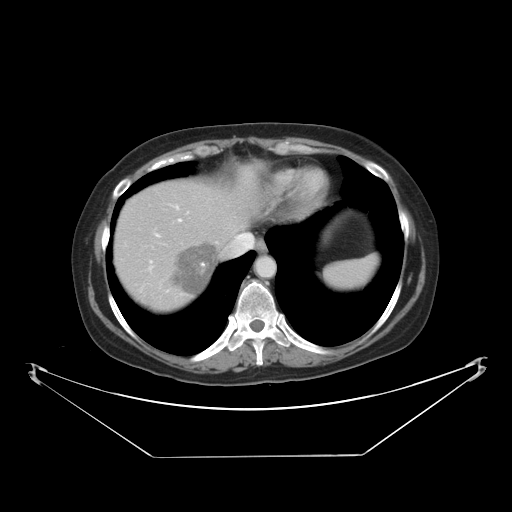

CT slice

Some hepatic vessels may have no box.
<segmentation>
  <liver_tumor>l=169, t=242, r=216, b=295</liver_tumor>
  <hepatic_vessel>l=176, t=206, r=178, b=208; l=156, t=234, r=158, b=236; l=149, t=260, r=152, b=269; l=178, t=219, r=181, b=221</hepatic_vessel>
</segmentation>